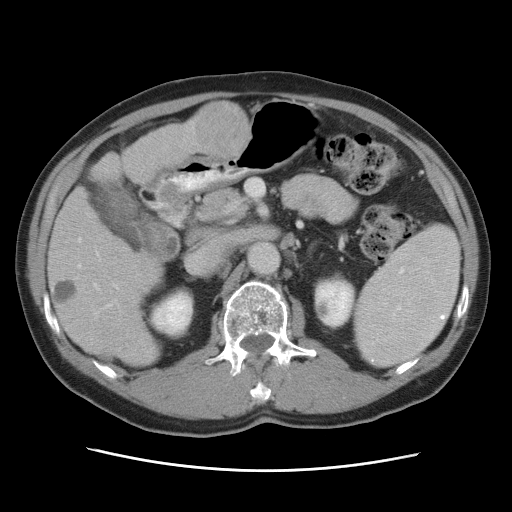

Liver; CT image
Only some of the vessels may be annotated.
Hepatic vessel: bounding box <bbox>93, 284, 100, 291</bbox>, <bbox>113, 284, 117, 288</bbox>, <bbox>135, 275, 138, 276</bbox>, <bbox>78, 238, 80, 242</bbox>, <bbox>103, 300, 117, 308</bbox>, <bbox>77, 265, 80, 268</bbox>, <bbox>74, 276, 78, 279</bbox>.
Liver tumor: bounding box <bbox>196, 104, 246, 154</bbox>.